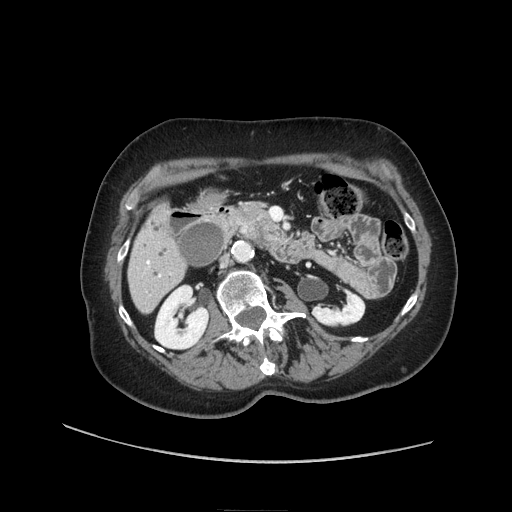

CT, 512x512 px
Segmented structures:
* pancreatic tumor: x1=252, y1=221, x2=282, y2=248
* pancreas: x1=269, y1=238, x2=283, y2=248; x1=230, y1=203, x2=272, y2=241